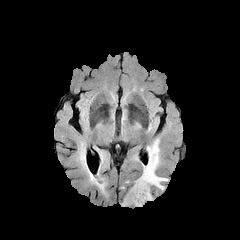
FLAIR magnetic resonance.
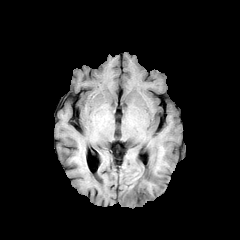
T1-weighted MR image.
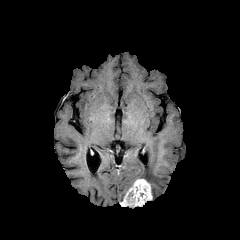
Post-contrast T1-weighted MR image of the same slice.
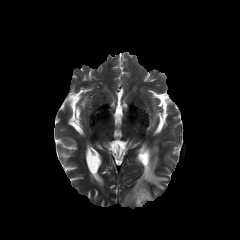
T2-weighted MRI.
Head
{
  "enhancing_tumor": [
    "bbox(121, 178, 152, 206)"
  ],
  "edema": [
    "bbox(138, 138, 168, 190)"
  ]
}